FLAIR magnetic resonance.
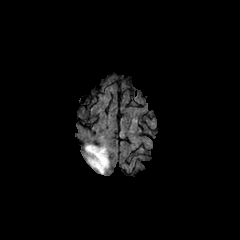
T1-weighted MR image.
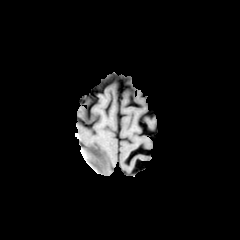
Post-contrast T1-weighted MR image.
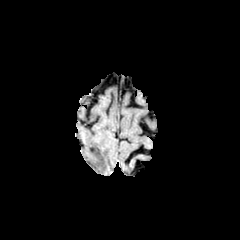
T2-weighted magnetic resonance.
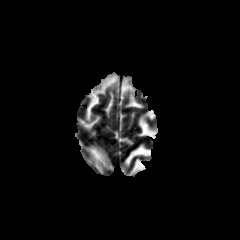
Image size 240x240, Head
edema: box(86, 145, 109, 173)